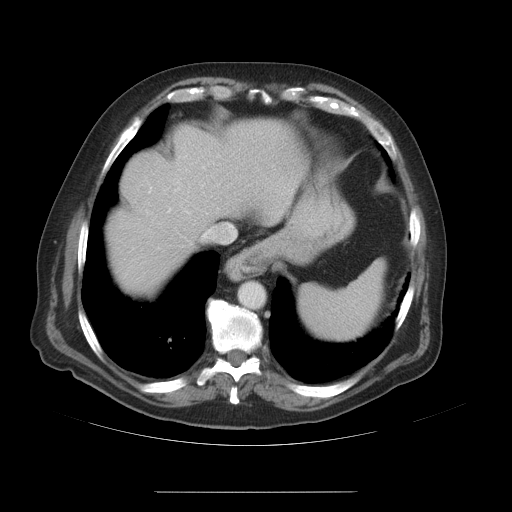

Computed tomography; 512x512 px
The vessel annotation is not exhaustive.
Findings:
* hepatic vessel: (x1=186, y1=211, x2=189, y2=213), (x1=168, y1=209, x2=170, y2=211), (x1=149, y1=188, x2=151, y2=192)